FLAIR MR.
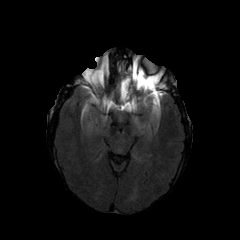
T1-weighted MR.
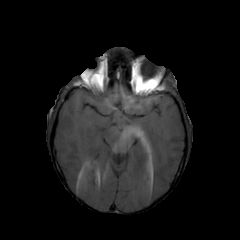
Post-contrast T1-weighted MR.
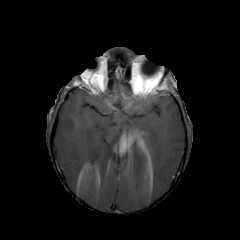
T2-weighted magnetic resonance.
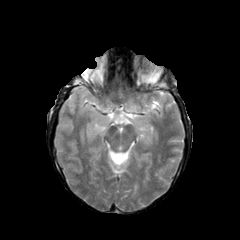
Brain
non-enhancing_tumor_core:
  - [87, 68, 103, 84]
  - [130, 71, 155, 97]
  - [150, 82, 164, 95]
enhancing_tumor:
  - [134, 78, 155, 93]
  - [136, 70, 161, 89]
edema:
  - [116, 104, 137, 111]
  - [142, 94, 165, 114]